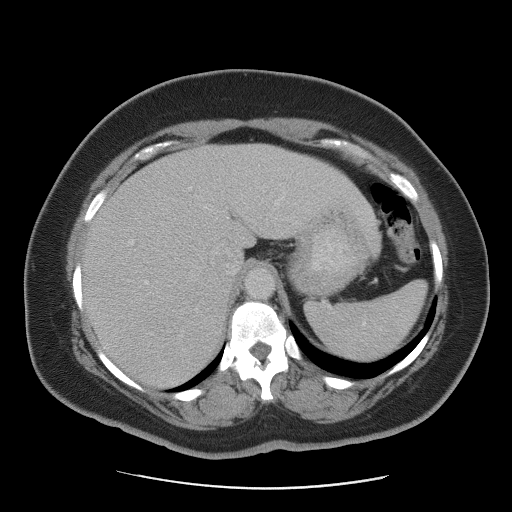

Liver | CT scan slice | 512x512

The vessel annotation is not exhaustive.
hepatic vessel: 213:248:217:252, 130:239:134:243